Slice index 16, Prostate, 256x256
T2-weighted MR image.
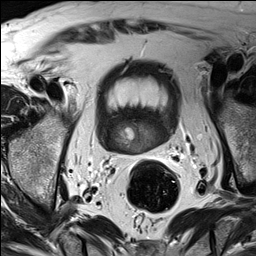
ADC MR.
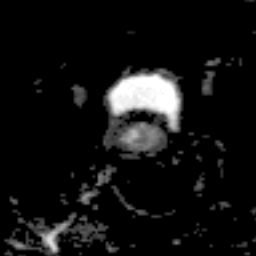
<segmentation>
  <prostate>(x1=110, y1=118, x2=164, y2=152)</prostate>
</segmentation>